CT slice, Lower abdomen
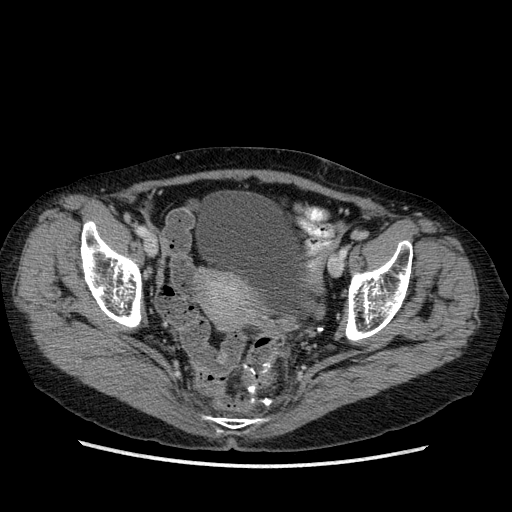
• urinary bladder: [194,190,308,296]